Computed tomography. Liver.
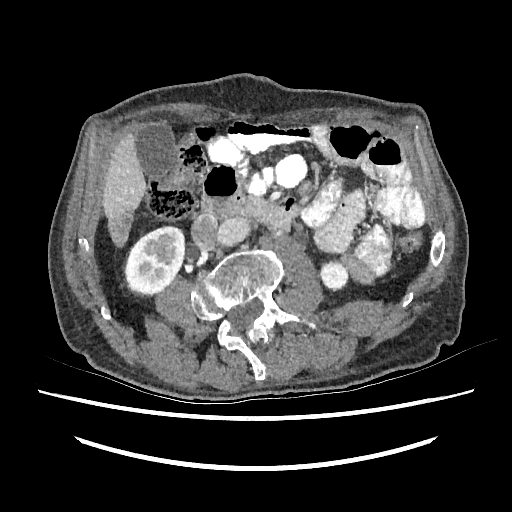 liver:
  - 103 135 145 245
focal_liver_lesion:
  - 113 208 131 244
kidney:
  - 321 263 347 287
  - 126 227 184 293